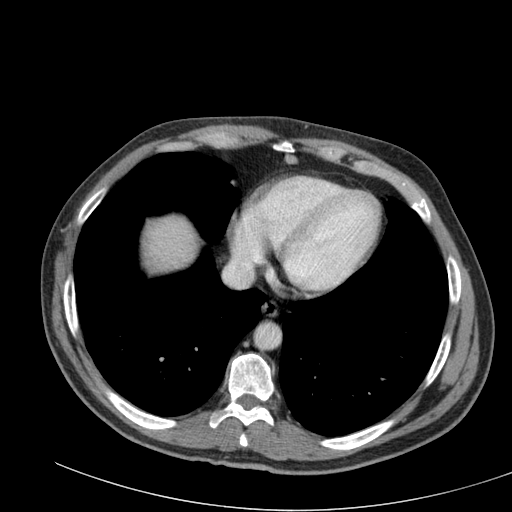

Image size 512x512, CT slice
Annotated regions:
• liver: region(147, 218, 194, 267)